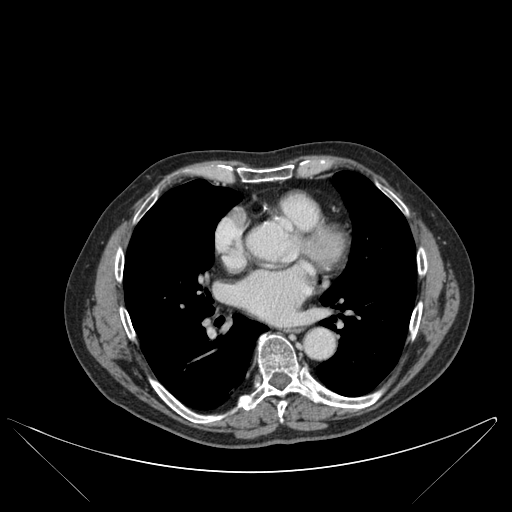

CT slice, Chest
lung: (123, 179, 267, 408), (316, 171, 416, 396) | bone: (237, 334, 380, 409), (115, 248, 123, 280), (150, 380, 223, 423), (237, 165, 294, 181), (410, 302, 422, 338), (398, 201, 406, 211), (217, 166, 233, 172), (417, 248, 427, 274), (120, 308, 134, 338), (278, 401, 286, 420)